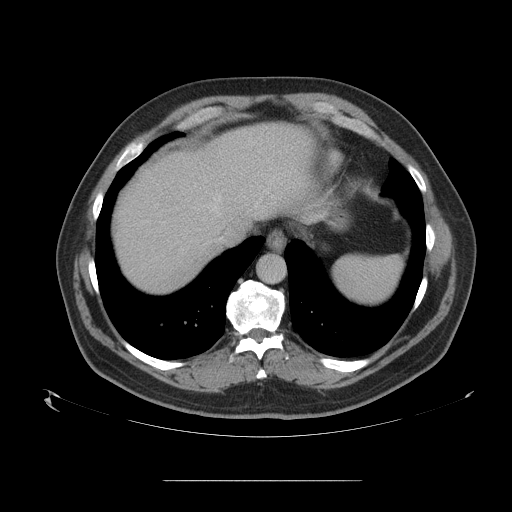 CT scan slice; 512x512 px
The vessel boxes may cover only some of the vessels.
<segmentation>
  <hepatic_vessel>bbox=[215, 211, 252, 243]</hepatic_vessel>
</segmentation>